Abdomen, CT image

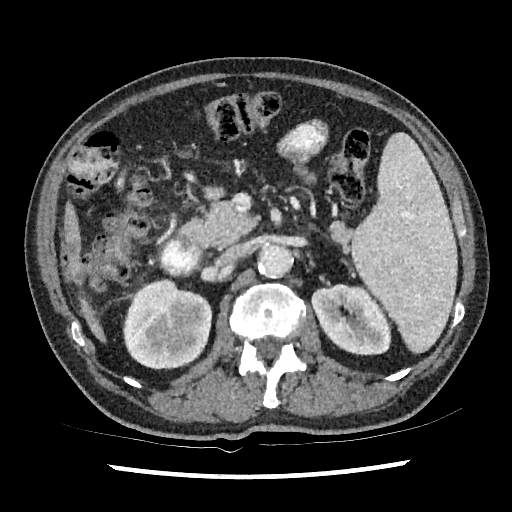

liver lesion: [73, 265, 82, 282], [67, 237, 79, 256], [88, 318, 96, 326] | kidney: [124, 280, 211, 368], [312, 285, 390, 354] | liver: [81, 299, 104, 340], [65, 249, 83, 284], [66, 204, 79, 248]